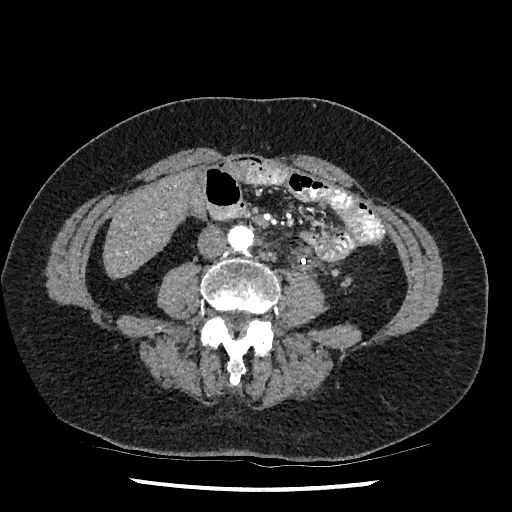
Liver, Computed tomography

<segmentation>
  <liver>x1=102 y1=169 x2=198 y2=278</liver>
</segmentation>